FLAIR magnetic resonance.
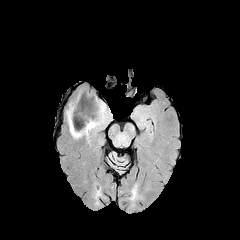
T1-weighted magnetic resonance.
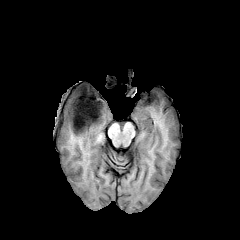
Post-contrast T1-weighted MR image.
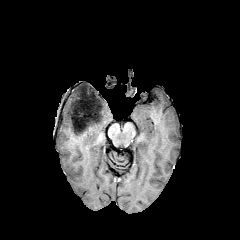
T2-weighted magnetic resonance.
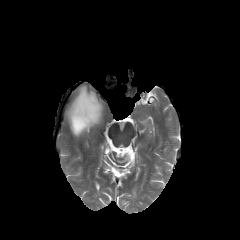
Edema: x1=66 y1=98 x2=109 y2=141.
Non-enhancing tumor core: x1=74 y1=98 x2=102 y2=131.